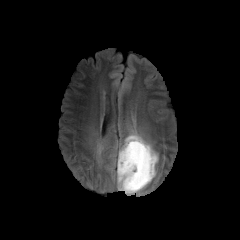
FLAIR MR image.
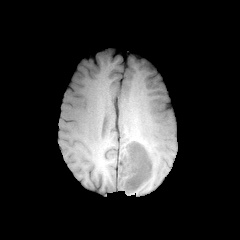
T1-weighted MRI.
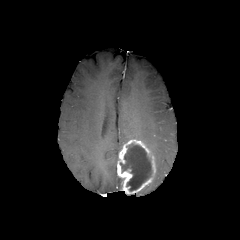
Post-contrast T1-weighted MR.
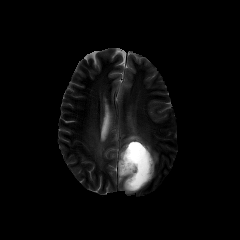
T2-weighted MR image.
Head | Image size 240x240
Edema — (left=113, top=124, right=158, bottom=167).
Non-enhancing tumor core — (left=120, top=143, right=150, bottom=189).
Enhancing tumor — (left=117, top=139, right=156, bottom=194).